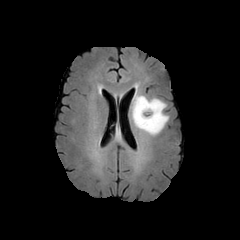
FLAIR MR image.
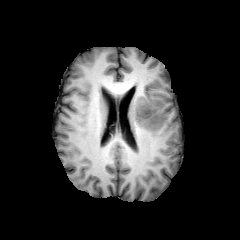
T1-weighted MR image of the same slice.
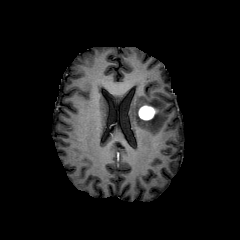
Post-contrast T1-weighted MRI of the same slice.
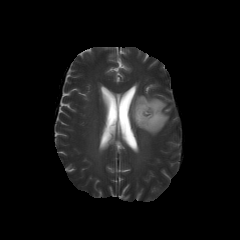
T2-weighted magnetic resonance of the same slice.
The edema lies within [131, 83, 169, 135]. The enhancing tumor lies within [137, 104, 158, 120].